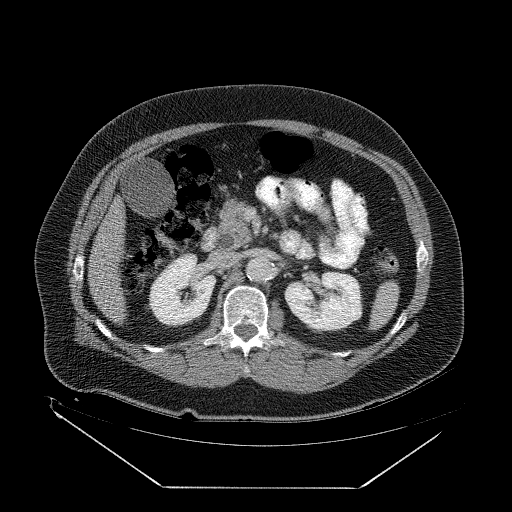 CT slice, Abdomen

The pancreas is located at x1=220, y1=199, x2=253, y2=248.